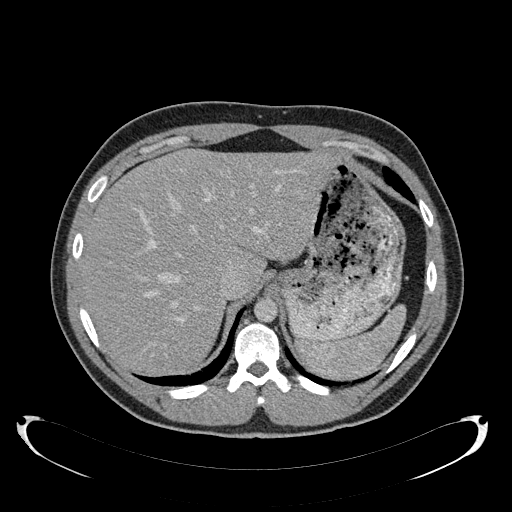 CT scan slice
liver:
  - region(82, 150, 334, 371)